Liver, Slice 52/105, CT image
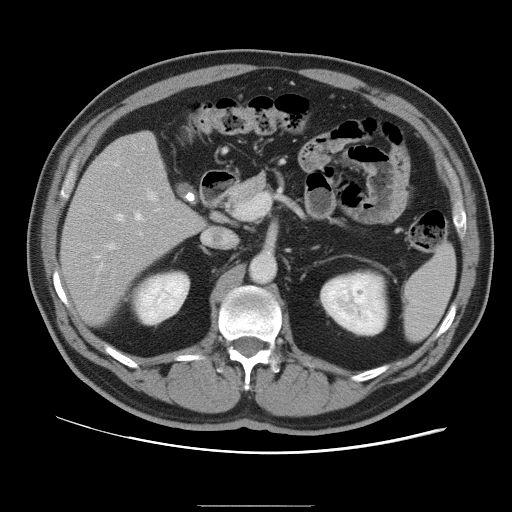
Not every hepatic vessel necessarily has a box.
12 hepatic vessel regions appear at x1=135, y1=212, x2=143, y2=220; x1=138, y1=232, x2=142, y2=234; x1=147, y1=188, x2=156, y2=200; x1=112, y1=162, x2=119, y2=165; x1=156, y1=209, x2=159, y2=210; x1=137, y1=153, x2=138, y2=154; x1=127, y1=169, x2=128, y2=171; x1=97, y1=261, x2=102, y2=273; x1=104, y1=243, x2=115, y2=249; x1=96, y1=277, x2=98, y2=280; x1=93, y1=254, x2=102, y2=259; x1=116, y1=213, x2=123, y2=221.